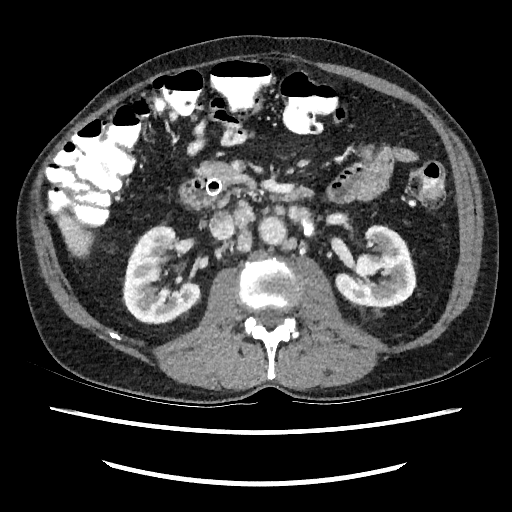
Liver; CT image
Kidney — {"x1": 336, "y1": 226, "x2": 414, "y2": 306}, {"x1": 124, "y1": 227, "x2": 199, "y2": 322}.
Liver — {"x1": 59, "y1": 214, "x2": 92, "y2": 253}.